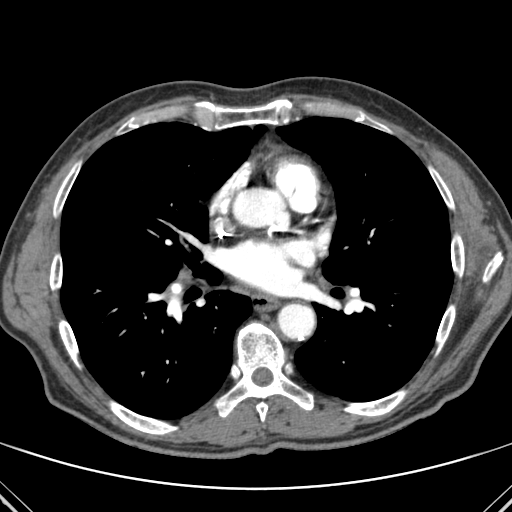 Thorax, CT slice
Bone: bounding box box=[429, 167, 454, 209]; box=[53, 162, 80, 216]; box=[149, 294, 164, 300]; box=[59, 320, 79, 366]; box=[353, 112, 390, 131]; box=[483, 252, 502, 282]; box=[49, 254, 62, 290]; box=[216, 322, 313, 421]; box=[109, 401, 177, 434]; box=[195, 99, 291, 129]; box=[167, 283, 181, 321]; box=[344, 390, 406, 416]; box=[436, 305, 455, 353]; box=[451, 234, 464, 276]; box=[122, 117, 149, 128].
Lung: bounding box box=[60, 122, 266, 418]; box=[330, 287, 344, 298]; box=[276, 117, 453, 401].